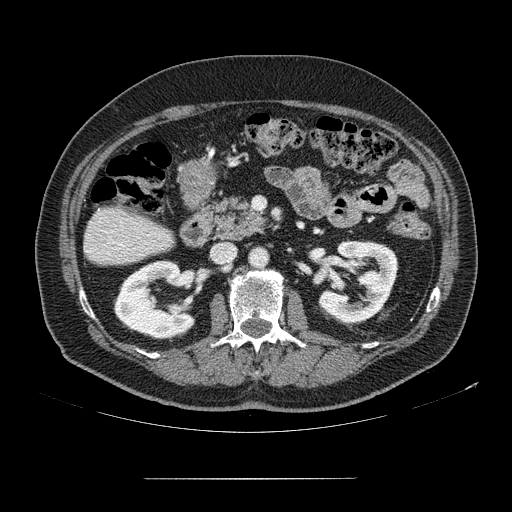

512x512 px. Abdomen. Computed tomography. The pancreas is at bbox(215, 195, 266, 241).